CT, Image width 400 mm 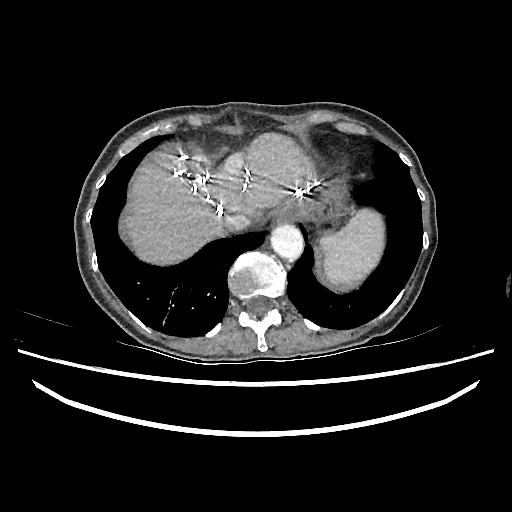 {
  "liver": [
    "<bbox>127, 136, 312, 264</bbox>"
  ]
}